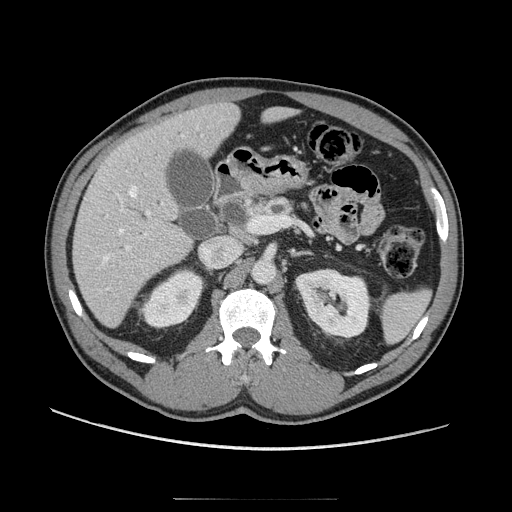
512x512. CT scan slice.
Segmented structures:
- pancreas: x1=243 y1=195 x2=295 y2=218